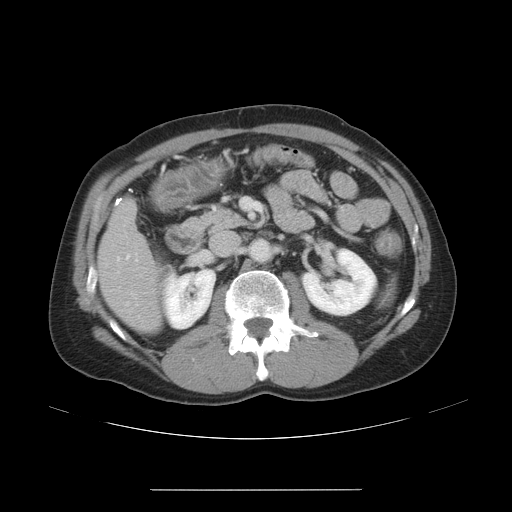 512x512 px. Abdomen. CT scan slice.
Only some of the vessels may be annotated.
hepatic vessel: <box>138,315,139,317</box>, <box>126,302,128,304</box>, <box>126,254,129,258</box>